Slice 103/155; 240x240 px; Head
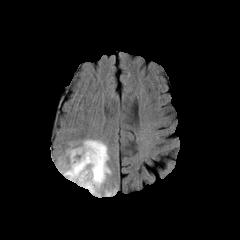
FLAIR magnetic resonance.
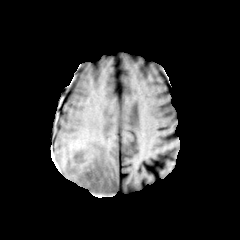
Same slice, T1-weighted magnetic resonance.
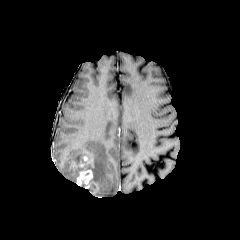
Same slice, post-contrast T1-weighted MRI.
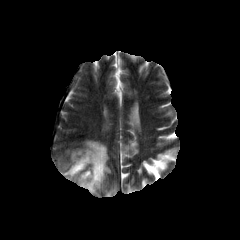
T2-weighted magnetic resonance of the same slice.
Enhancing tumor = bbox=[77, 169, 92, 187]; bbox=[73, 156, 89, 170].
Edema = bbox=[63, 140, 115, 195].